Computed tomography, Abdomen
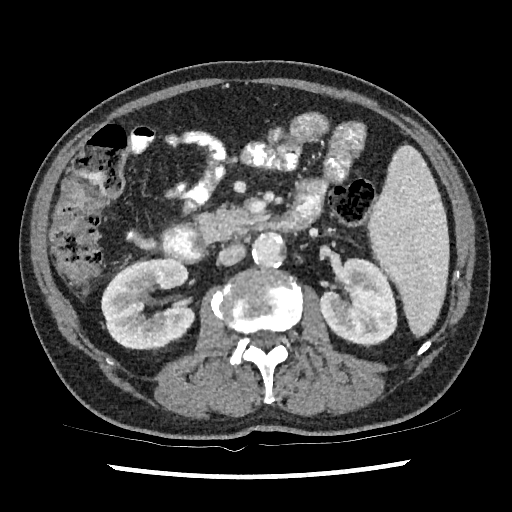
<segmentation>
  <kidney>left=320, top=259, right=396, bottom=344; left=102, top=258, right=193, bottom=348</kidney>
</segmentation>